Brain. 240x240 px.
FLAIR MR image.
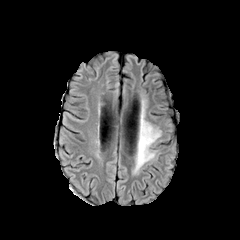
T1-weighted MR image.
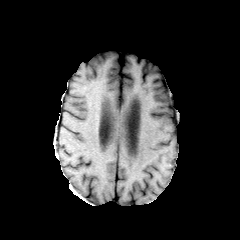
Post-contrast T1-weighted MRI.
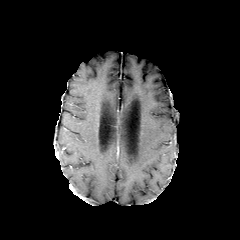
T2-weighted MR.
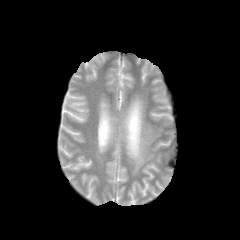
Edema: bounding box 132,100,161,172.